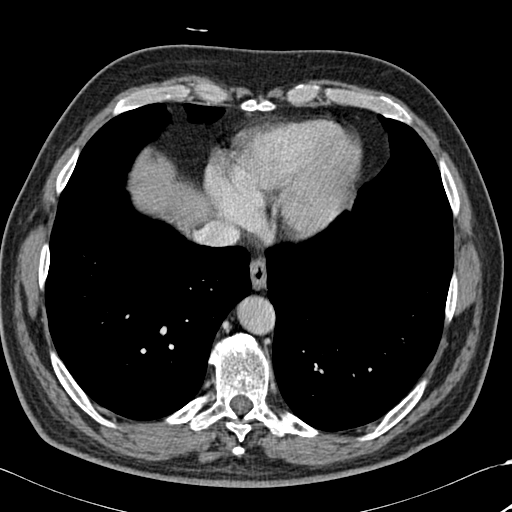
CT scan slice | 512x512
3 lung regions are bounded by 45:103:251:420, 183:103:224:124, 265:114:453:431. The liver is bounded by 132:169:207:234. 11 bone regions are located at 167:333:317:440, 360:95:404:118, 114:86:182:113, 243:100:270:110, 364:382:424:439, 57:152:77:191, 441:162:459:213, 51:354:109:425, 39:245:49:285, 234:447:243:454, 446:278:457:318.